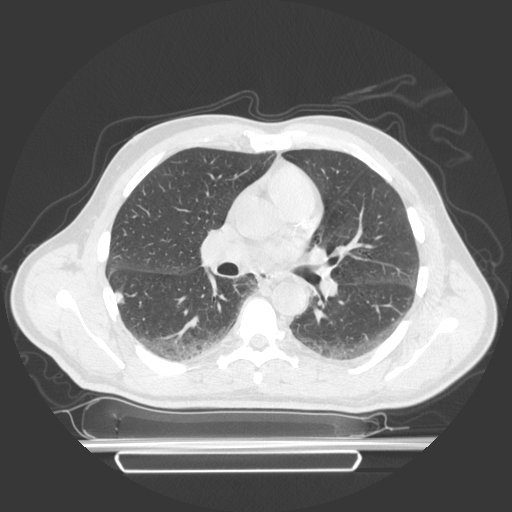

Chest, 512x512 px, Computed tomography
Lung tumor = 115 291 122 302.